CT. Slice 39 of 49. 512x512. 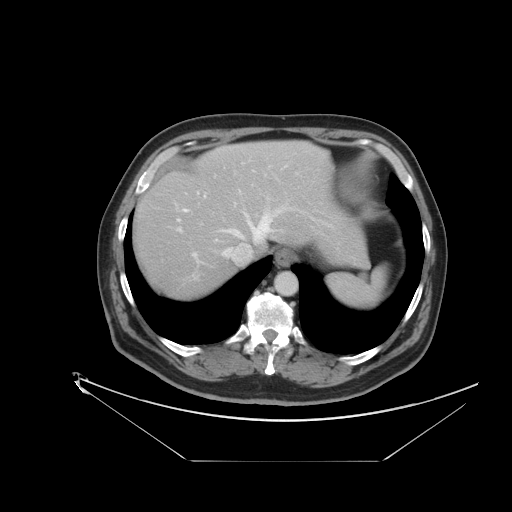
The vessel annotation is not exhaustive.
12 hepatic vessel regions appear at 215 239 217 240, 234 203 235 205, 267 198 269 199, 204 195 205 197, 177 219 179 221, 244 207 284 242, 219 227 244 239, 222 243 251 261, 177 228 181 231, 197 191 198 193, 183 209 187 211, 192 253 196 258.